FLAIR magnetic resonance.
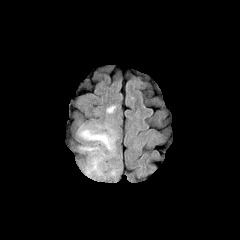
T1-weighted MR.
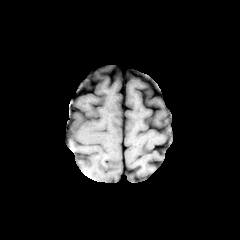
Post-contrast T1-weighted MRI.
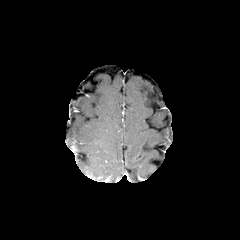
T2-weighted magnetic resonance.
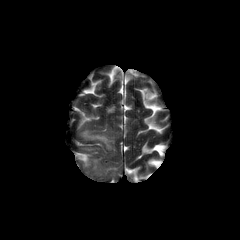
Brain
- edema: region(80, 126, 111, 148)